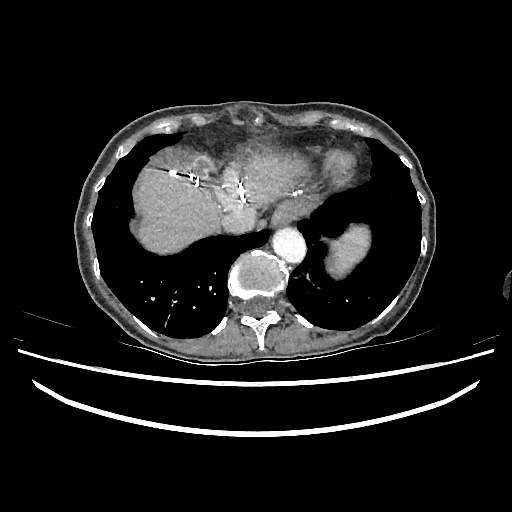 CT slice
3 liver regions are located at [243,154,305,207], [136,169,220,251], [226,169,236,200].